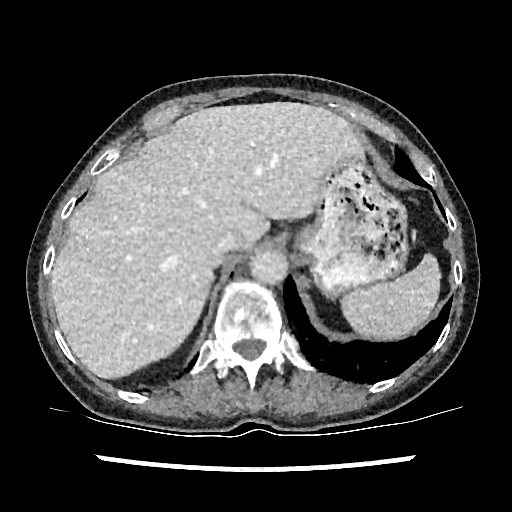
Abdomen. CT image. liver:
  - x1=52 y1=103 x2=361 y2=376